240x240.
FLAIR magnetic resonance.
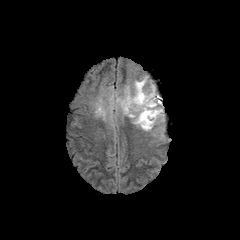
T1-weighted MRI.
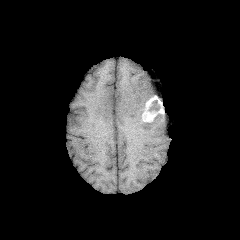
Post-contrast T1-weighted magnetic resonance.
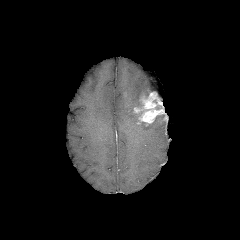
T2-weighted magnetic resonance.
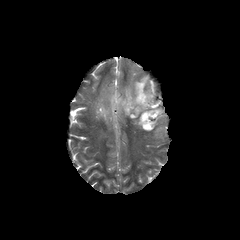
<segmentation>
  <enhancing_tumor>rect(134, 91, 164, 125)</enhancing_tumor>
  <edema>rect(92, 76, 164, 139)</edema>
  <non-enhancing_tumor_core>rect(110, 92, 119, 111)</non-enhancing_tumor_core>
</segmentation>